MR image | 32x47 | Slice index 18 | Medial temporal lobe

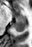

<segmentation>
  <posterior_hippocampus>13, 19, 25, 31</posterior_hippocampus>
  <anterior_hippocampus>13, 15, 25, 18</anterior_hippocampus>
</segmentation>